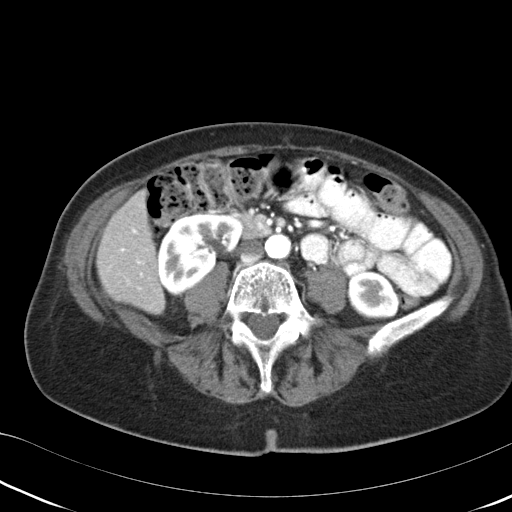
CT scan slice, Image size 512x512
Findings:
- pancreas: [234, 212, 270, 239]